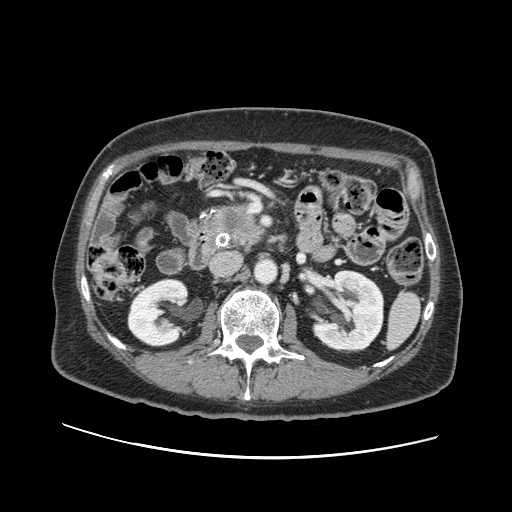 CT scan slice
{"pancreatic_tumor": ["bbox=[212, 205, 256, 236]"], "pancreas": ["bbox=[198, 199, 268, 252]"]}